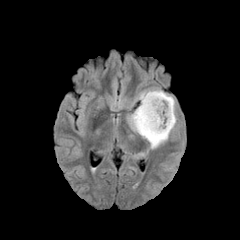
FLAIR MRI.
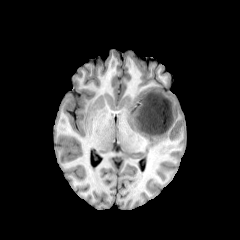
T1-weighted MR.
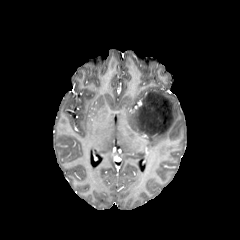
Post-contrast T1-weighted MRI.
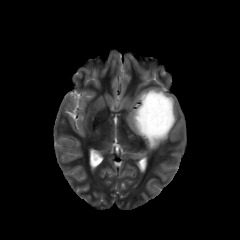
T2-weighted MR of the same slice.
non-enhancing tumor core: l=134, t=91, r=172, b=138 | edema: l=113, t=94, r=130, b=107; l=126, t=108, r=141, b=136; l=131, t=86, r=178, b=149